CT slice. Image width 498 mm. Slice 35/131. 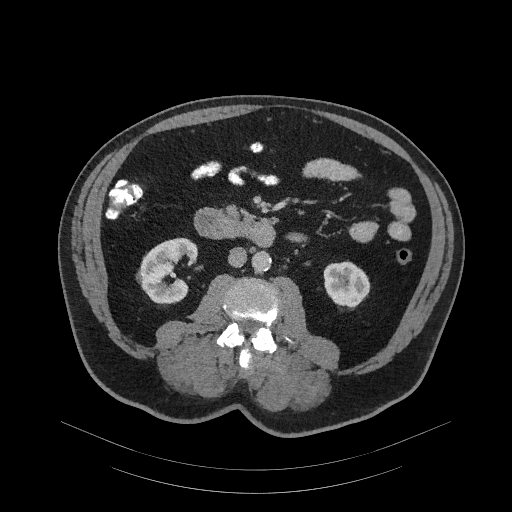
pancreas: box=[225, 204, 272, 232]